Slice index 27; CT image 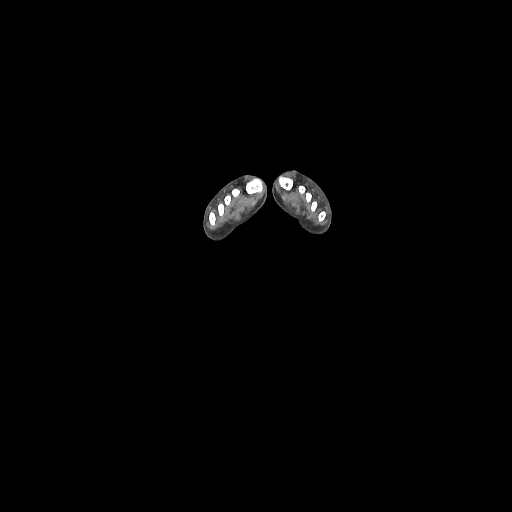 Segmented structures:
* bone: <bbox>279, 176, 292, 190</bbox>, <bbox>298, 186, 316, 211</bbox>, <bbox>246, 179, 262, 194</bbox>, <bbox>318, 211, 325, 221</bbox>, <bbox>209, 212, 215, 225</bbox>, <bbox>218, 189, 239, 215</bbox>